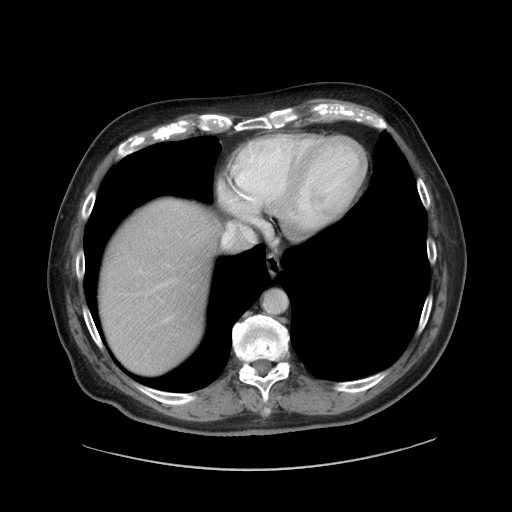

512x512 | CT scan slice | Liver
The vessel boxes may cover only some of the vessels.
hepatic vessel: x1=245, y1=231, x2=252, y2=239; x1=224, y1=228, x2=230, y2=245